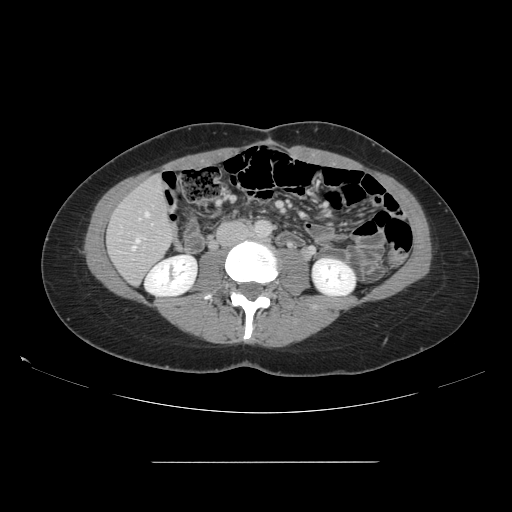
Abdomen; 512x512 px; CT
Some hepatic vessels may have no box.
* hepatic vessel: x1=145 y1=212 x2=148 y2=216, x1=151 y1=223 x2=152 y2=225, x1=132 y1=237 x2=145 y2=250